Image size 240x240
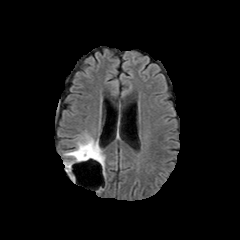
FLAIR MR image.
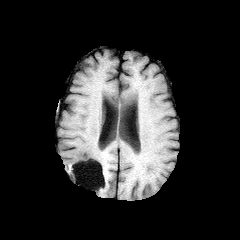
T1-weighted MR image.
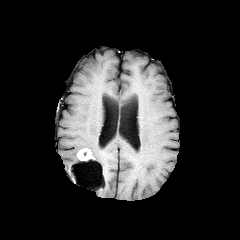
Same slice, post-contrast T1-weighted MRI.
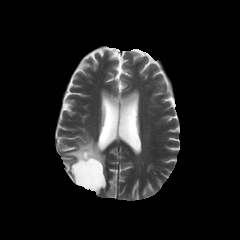
T2-weighted MR image.
enhancing tumor: [77,148,95,160] | non-enhancing tumor core: [74,147,103,179] | edema: [63,131,105,178]